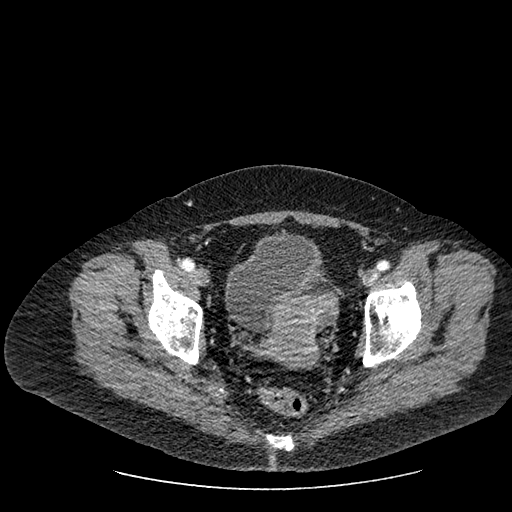 CT image
Urinary bladder: bounding box (x1=228, y1=231, x2=317, y2=331).